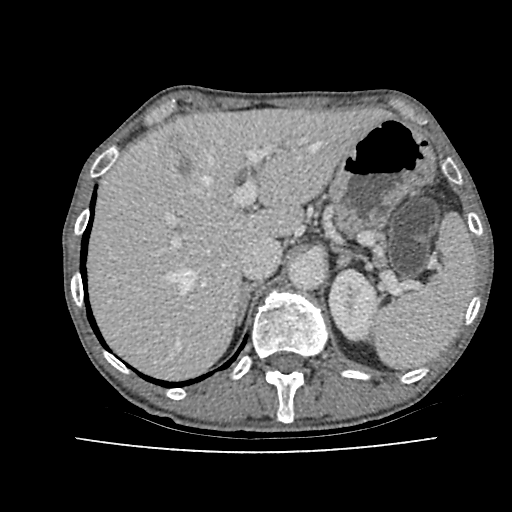

512x512 px. CT slice. {"hepatic_lesion": ["bbox(167, 135, 191, 175)"], "liver": ["bbox(89, 110, 379, 378)"], "kidney": ["bbox(330, 273, 375, 337)"]}